Brain; Slice index 38
FLAIR MR image.
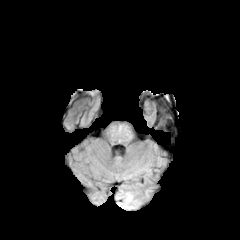
T1-weighted magnetic resonance.
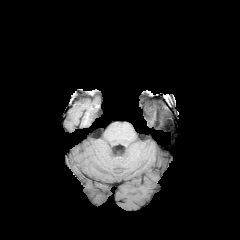
Post-contrast T1-weighted MR image.
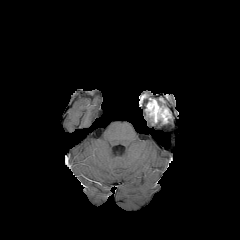
T2-weighted MR.
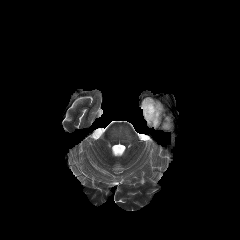
The enhancing tumor appears at <bbox>145, 101, 157, 118</bbox>.